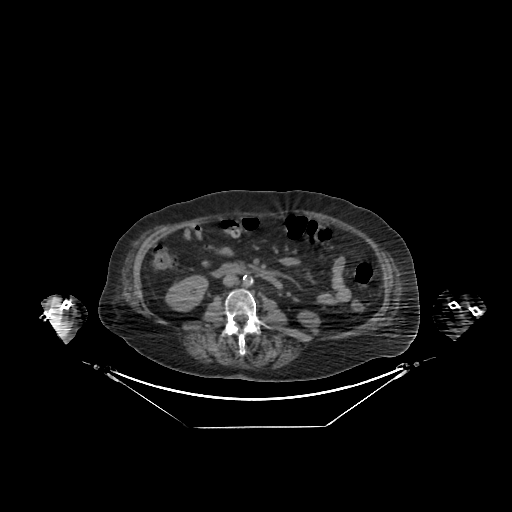

CT image | 512x512 px | Abdomen

Kidney = l=165, t=275, r=208, b=311; l=298, t=311, r=320, b=333.